Image size 240x240; Slice 69/155
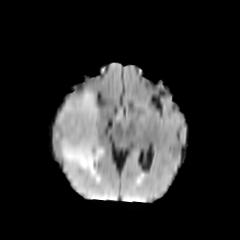
FLAIR MR image.
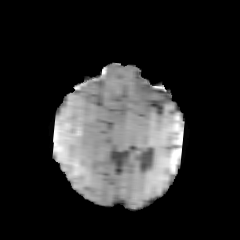
Same slice, T1-weighted MRI.
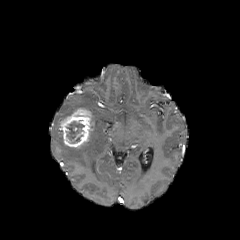
Same slice, post-contrast T1-weighted MRI.
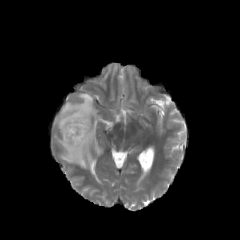
T2-weighted magnetic resonance.
Edema at x1=54 y1=92 x2=102 y2=175.
Non-enhancing tumor core at x1=65 y1=120 x2=84 y2=140.
Enhancing tumor at x1=59 y1=107 x2=94 y2=147.